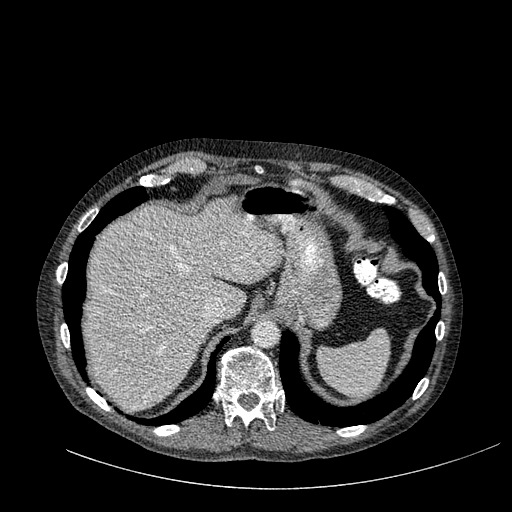

512x512, CT scan slice
The liver appears at <bbox>85, 198, 280, 409</bbox>.